Abdomen, Image size 512x512, Computed tomography 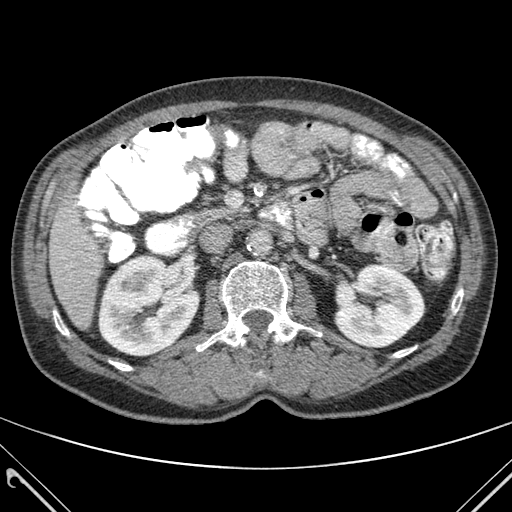

kidney: box=[336, 265, 423, 346]; box=[99, 256, 198, 355] | bone: box=[393, 347, 415, 357]; box=[53, 311, 68, 335]; box=[452, 289, 463, 312]; box=[109, 361, 131, 370]; box=[196, 261, 312, 351] | liver: box=[68, 180, 76, 190]; box=[50, 199, 103, 325]